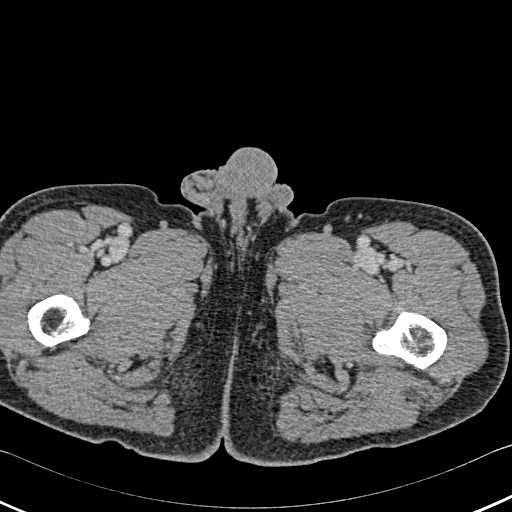 CT image
bone:
  - l=373, t=312, r=446, b=368
  - l=28, t=295, r=89, b=346